Head
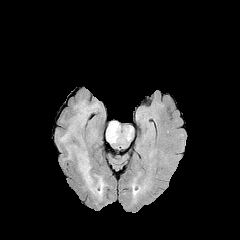
FLAIR MR.
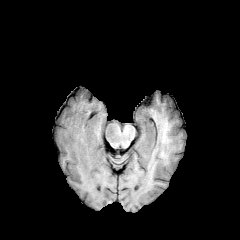
T1-weighted MR image.
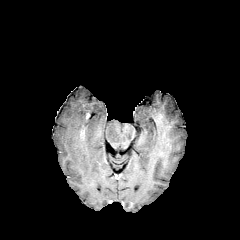
Post-contrast T1-weighted MR image.
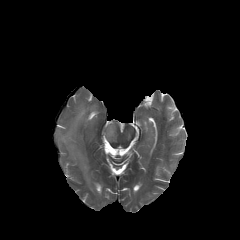
T2-weighted magnetic resonance.
4 edema regions are bounded by [106, 121, 113, 139], [76, 106, 88, 122], [60, 126, 74, 142], [68, 136, 105, 200].